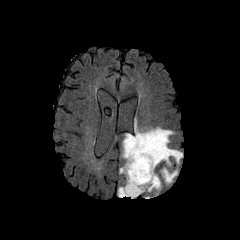
FLAIR MR.
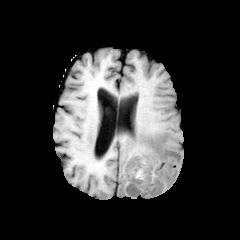
T1-weighted MRI.
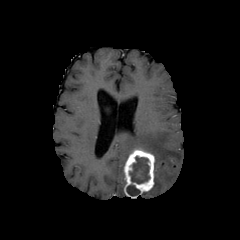
Post-contrast T1-weighted MRI.
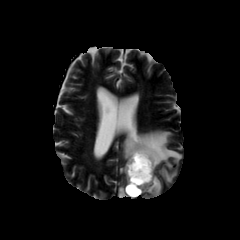
T2-weighted magnetic resonance of the same slice.
enhancing_tumor:
  - {"x1": 123, "y1": 147, "x2": 156, "y2": 198}
  - {"x1": 136, "y1": 166, "x2": 144, "y2": 178}
non-enhancing_tumor_core:
  - {"x1": 130, "y1": 157, "x2": 149, "y2": 183}
  - {"x1": 127, "y1": 185, "x2": 139, "y2": 195}
edema:
  - {"x1": 118, "y1": 186, "x2": 125, "y2": 197}
  - {"x1": 122, "y1": 118, "x2": 182, "y2": 184}
  - {"x1": 149, "y1": 171, "x2": 162, "y2": 195}